FLAIR magnetic resonance.
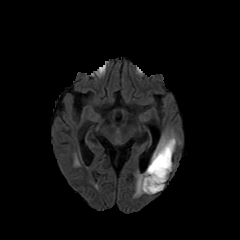
T1-weighted magnetic resonance.
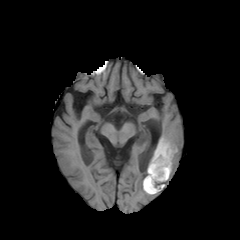
Post-contrast T1-weighted MR image.
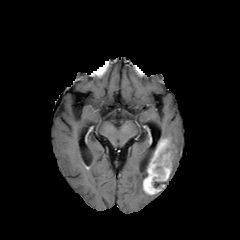
T2-weighted MR image.
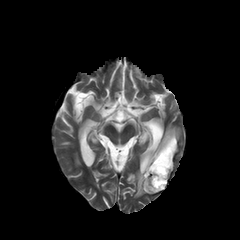
Edema at [x1=134, y1=172, x2=147, y2=196], [x1=161, y1=128, x2=179, y2=171].
Non-enhancing tumor core at [x1=153, y1=180, x2=165, y2=191], [x1=166, y1=138, x2=175, y2=152].
Enhancing tumor at [x1=143, y1=139, x2=171, y2=193].